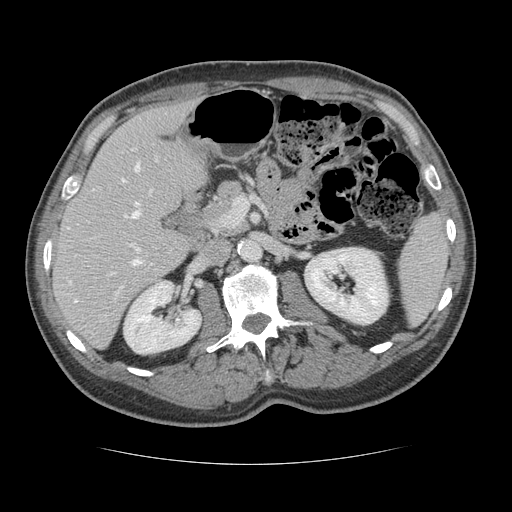
CT | Abdomen
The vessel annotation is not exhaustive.
Hepatic vessel = [155,156,157,160], [116,285,122,294], [131,244,139,251], [149,190,151,194], [122,179,125,181], [93,189,96,189], [135,202,138,206], [132,259,141,264], [124,208,139,217], [97,187,99,188], [75,299,76,301], [109,272,112,274], [135,162,139,170], [69,281,71,283].